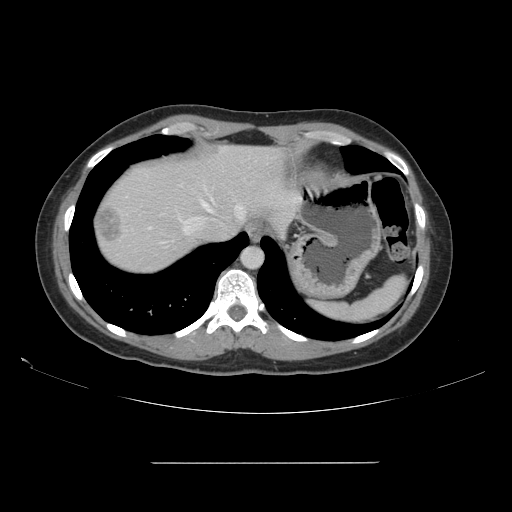 CT slice; Abdomen
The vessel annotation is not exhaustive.
The liver tumor is located at rect(97, 206, 121, 246). 6 hepatic vessel regions are located at rect(183, 217, 203, 234); rect(149, 227, 150, 228); rect(211, 198, 212, 200); rect(236, 206, 243, 217); rect(202, 201, 212, 211); rect(180, 219, 182, 221).